CT slice; Image width 404 mm
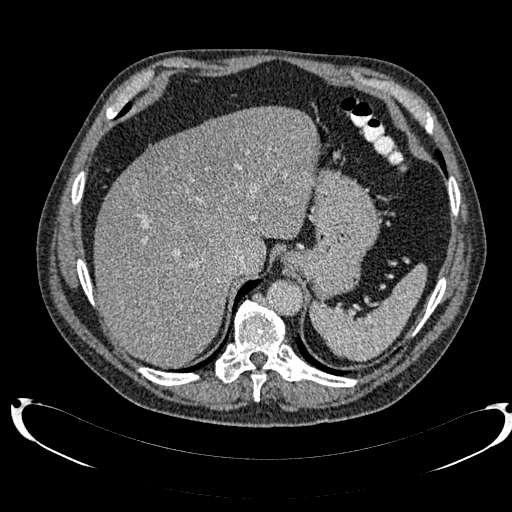

Liver — l=148, t=132, r=182, b=150; l=94, t=107, r=319, b=366.
Liver lesion — l=137, t=113, r=267, b=218.